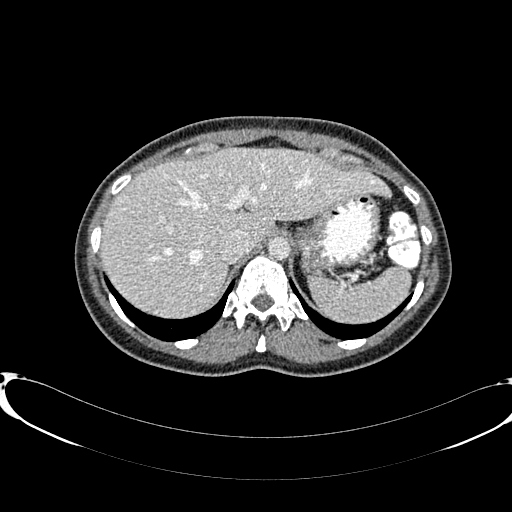 CT image. Abdomen.

The liver is bounded by left=102, top=148, right=391, bottom=316.